Thorax, Slice index 188, CT image
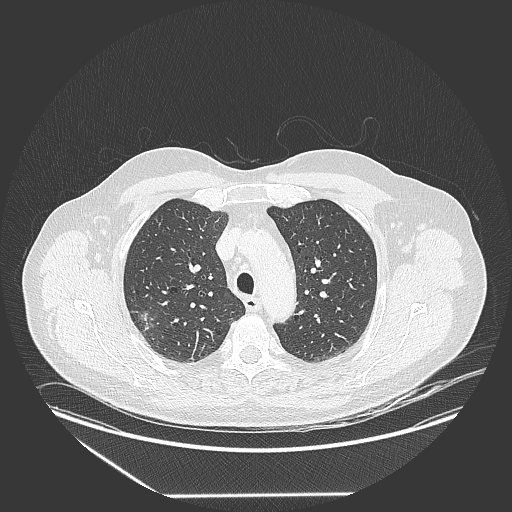

lung tumor: 137:311:149:326